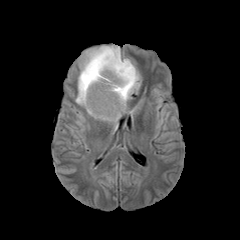
FLAIR MR.
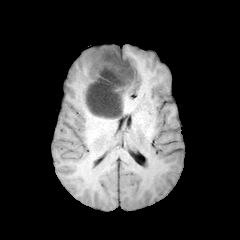
T1-weighted MR of the same slice.
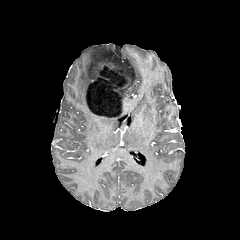
Post-contrast T1-weighted MR.
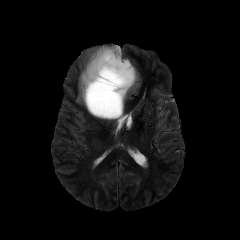
Same slice, T2-weighted MRI.
Head | Image size 240x240
Non-enhancing tumor core: bounding box 84 47 134 118.
Edema: bounding box 76 45 121 124, 122 58 140 101.